FLAIR magnetic resonance.
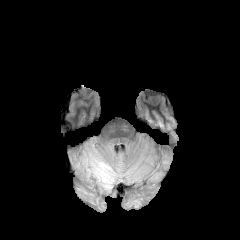
T1-weighted magnetic resonance.
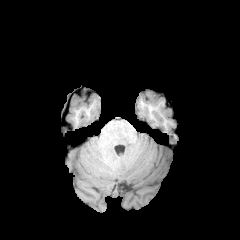
Post-contrast T1-weighted MR image.
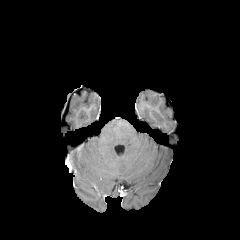
T2-weighted MR image.
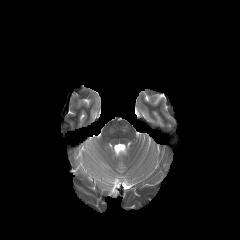
240x240. Brain.
Edema — {"x1": 88, "y1": 148, "x2": 115, "y2": 189}.